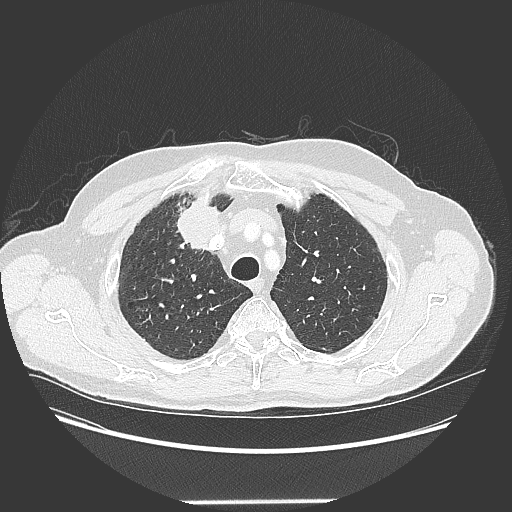 CT scan slice

The lung tumor lies within box(175, 196, 220, 249).